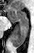

Medial temporal lobe | MRI
Posterior hippocampus: bounding box <box>12,21,28,47</box>.
Anterior hippocampus: bounding box <box>9,8,28,21</box>.